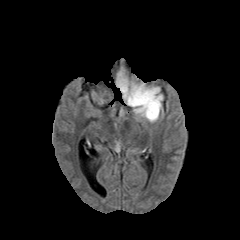
FLAIR MR image.
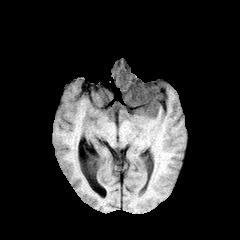
T1-weighted MR.
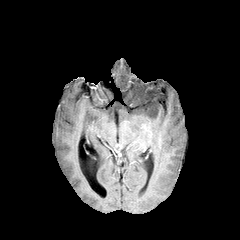
Post-contrast T1-weighted MRI of the same slice.
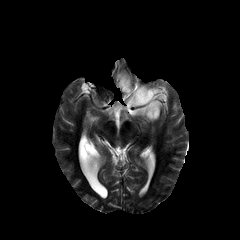
T2-weighted MR of the same slice.
240x240
Segmented structures:
- edema: box=[116, 69, 165, 122]
- non-enhancing tumor core: box=[134, 94, 147, 103]; box=[148, 104, 155, 114]